Slice 73/155 | Brain
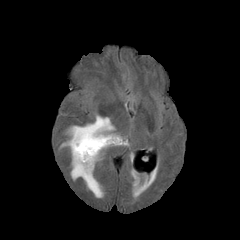
FLAIR magnetic resonance.
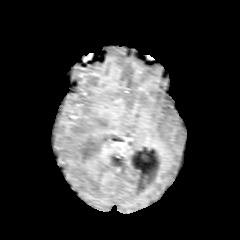
T1-weighted MR image.
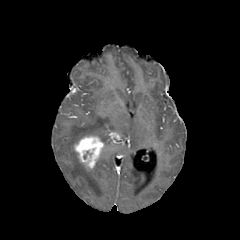
Post-contrast T1-weighted magnetic resonance of the same slice.
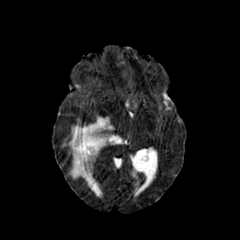
Same slice, T2-weighted MR.
enhancing_tumor:
  - region(71, 134, 105, 172)
edema:
  - region(70, 151, 103, 197)
  - region(61, 115, 122, 149)